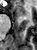 Image size 37x50, MR image, Hippocampus
{
  "anterior_hippocampus": [
    "(left=13, top=5, right=26, bottom=17)"
  ]
}